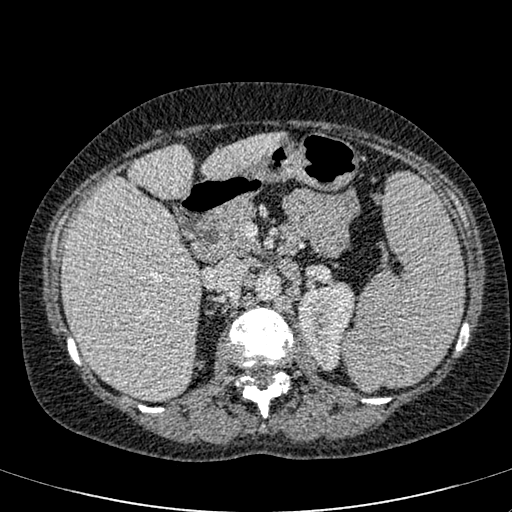

CT scan slice | 512x512
Annotated regions:
* kidney: x1=298 y1=281 x2=354 y2=368
* liver: x1=63 y1=145 x2=200 y2=399, x1=202 y1=133 x2=283 y2=179